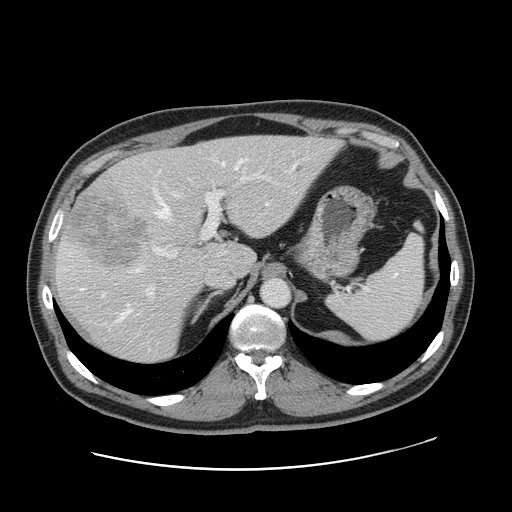

512x512 px; CT scan slice
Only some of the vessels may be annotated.
* liver tumor: <box>68,194,150,265</box>
* hepatic vessel: <box>152,245,178,256</box>, <box>202,184,222,238</box>, <box>241,171,269,180</box>, <box>210,158,214,158</box>, <box>133,266,143,269</box>, <box>171,191,179,195</box>, <box>159,169,160,171</box>, <box>337,140,340,143</box>, <box>235,158,245,169</box>, <box>154,187,169,217</box>, <box>145,287,152,295</box>, <box>266,202,268,204</box>, <box>220,161,224,165</box>, <box>291,163,296,169</box>, <box>230,216,231,218</box>